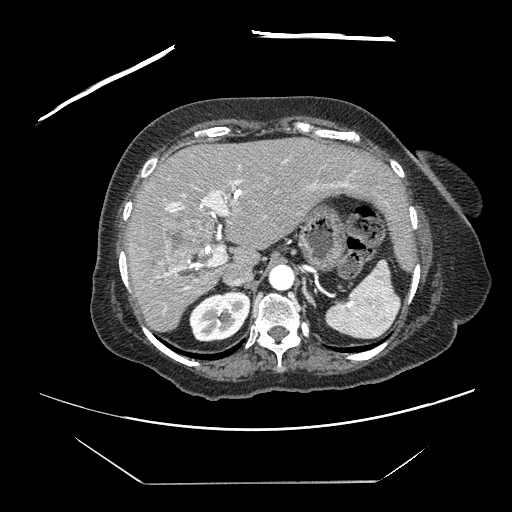 CT
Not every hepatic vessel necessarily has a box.
Segmented structures:
* hepatic vessel: x1=165, y1=267, x2=183, y2=274; x1=199, y1=190, x2=227, y2=215; x1=166, y1=202, x2=184, y2=211; x1=182, y1=194, x2=184, y2=196; x1=234, y1=180, x2=240, y2=183; x1=189, y1=263, x2=197, y2=268; x1=208, y1=246, x2=225, y2=265; x1=314, y1=183, x2=314, y2=186; x1=331, y1=184, x2=333, y2=186; x1=335, y1=183, x2=347, y2=185; x1=219, y1=226, x2=219, y2=229
* liver tumor: x1=164, y1=217, x2=208, y2=263